CT scan slice | Liver | Slice 395/722 | Image size 512x512 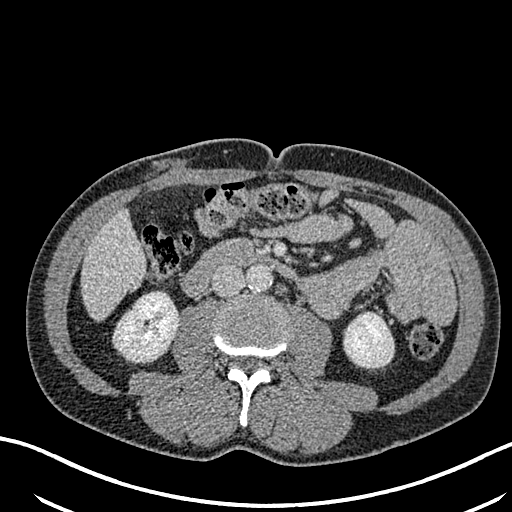

Liver: bounding box 81, 210, 144, 319.
Kidney: bounding box 114, 292, 178, 361; 344, 312, 393, 367.